240x240 px. Brain.
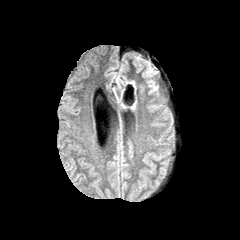
FLAIR magnetic resonance.
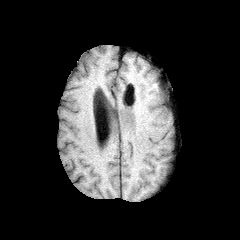
T1-weighted magnetic resonance.
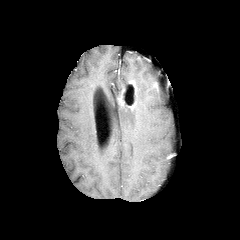
Same slice, post-contrast T1-weighted MR.
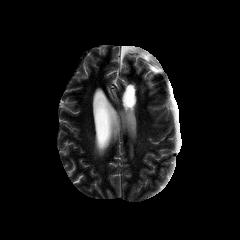
Same slice, T2-weighted MR.
Edema: region(145, 67, 151, 82).